Computed tomography, 512x512 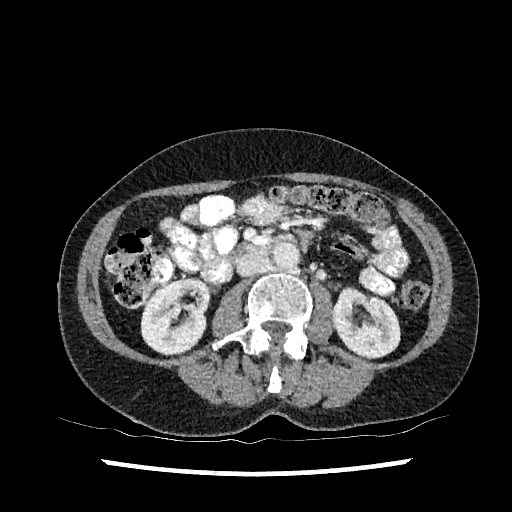

Kidney at rect(333, 289, 399, 357); rect(141, 279, 208, 353).